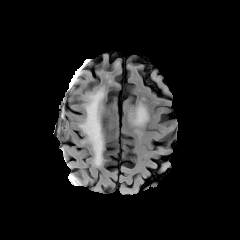
FLAIR magnetic resonance.
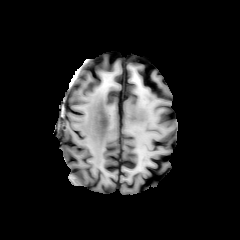
T1-weighted MR.
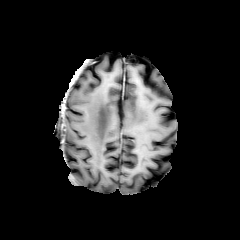
Post-contrast T1-weighted MR of the same slice.
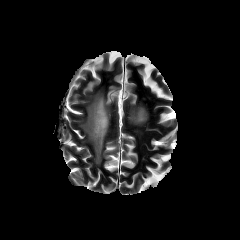
T2-weighted MR image.
Head
The edema is located at [80,90,103,166].